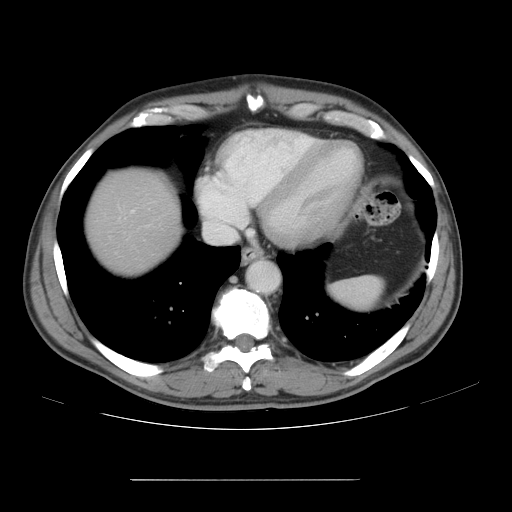 CT image; Abdomen

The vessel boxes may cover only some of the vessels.
The hepatic vessel appears at (131,211,133,212).